Liver. 512x512 px. Slice index 210. CT scan slice.
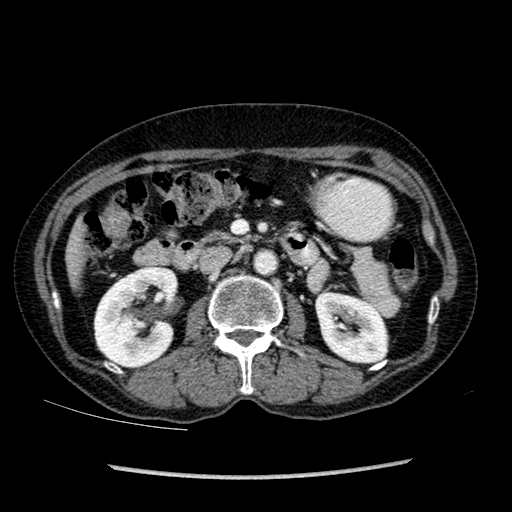
Liver: 69, 220, 85, 282.
Kidney: 95, 267, 176, 366; 317, 294, 386, 361.